CT slice, Abdomen, Image width 399 mm, Slice 37 of 151 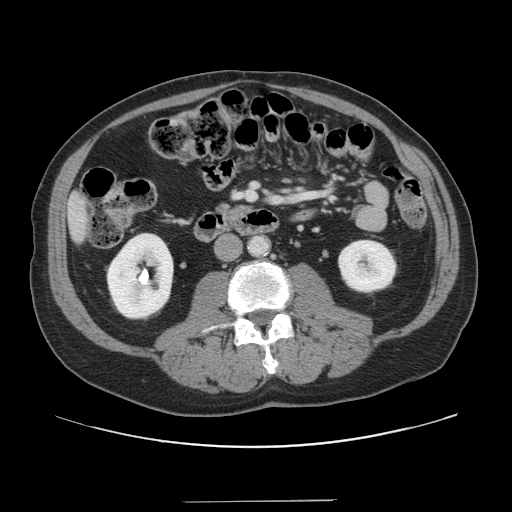 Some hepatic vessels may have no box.
Hepatic vessel at left=236, top=194, right=241, bottom=196; left=247, top=192, right=254, bottom=199.